FLAIR MR.
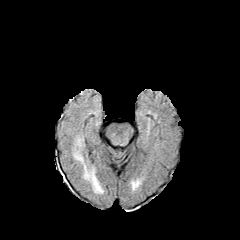
T1-weighted magnetic resonance.
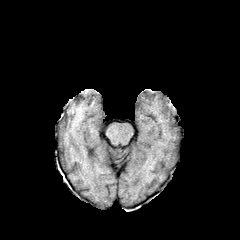
Post-contrast T1-weighted MRI.
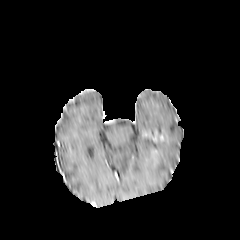
T2-weighted magnetic resonance.
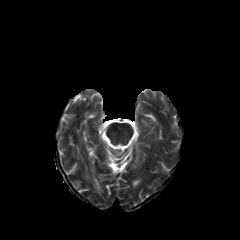
edema:
  - <box>74,147,83,162</box>
  - <box>84,165,101,192</box>